Slice 625/896, CT slice, 512x512
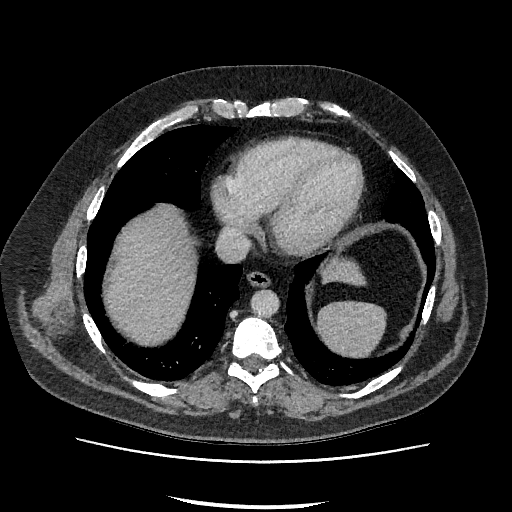
Liver at [x1=107, y1=211, x2=193, y2=343], [x1=323, y1=261, x2=364, y2=284].